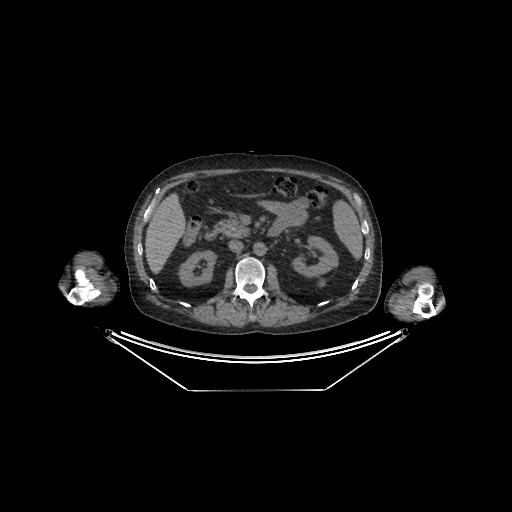

Abdomen, CT
The liver lies within left=145, top=194, right=185, bottom=273. 3 kidney regions are bounded by left=178, top=250, right=216, bottom=286; left=292, top=236, right=338, bottom=278; left=314, top=280, right=326, bottom=284.